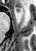

Image size 36x51, MRI slice

Anterior hippocampus: bounding box x1=15 y1=6 x2=24 y2=15.